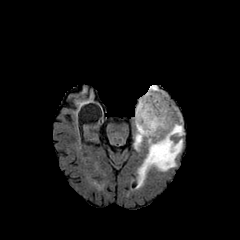
FLAIR magnetic resonance.
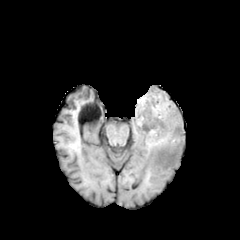
T1-weighted magnetic resonance of the same slice.
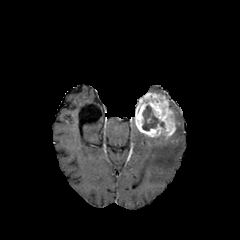
Post-contrast T1-weighted MR image.
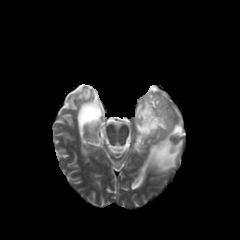
T2-weighted MRI.
Head.
* edema: bbox=[148, 85, 166, 94]; bbox=[133, 104, 184, 187]
* non-enhancing tumor core: bbox=[142, 105, 158, 130]
* enhancing tumor: bbox=[134, 91, 176, 138]